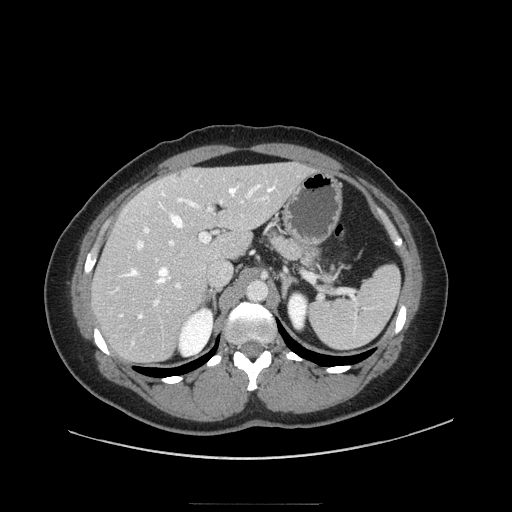
CT; 512x512
Pancreas = region(266, 229, 309, 261).